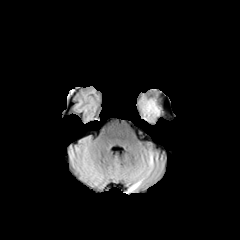
FLAIR MR image.
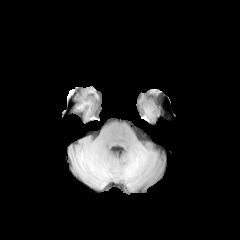
T1-weighted MR.
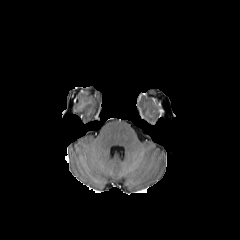
Post-contrast T1-weighted MR.
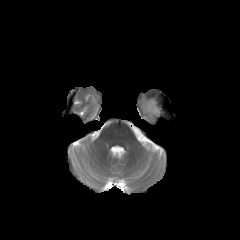
T2-weighted MR image.
Head
{"edema": ["(139, 95, 163, 121)"]}